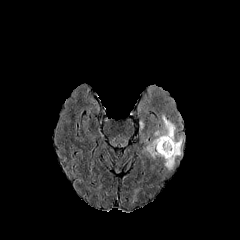
FLAIR MRI.
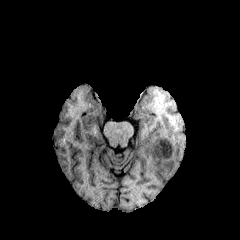
T1-weighted MRI of the same slice.
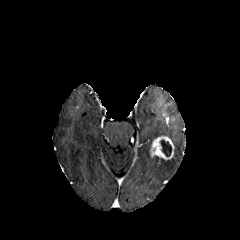
Same slice, post-contrast T1-weighted magnetic resonance.
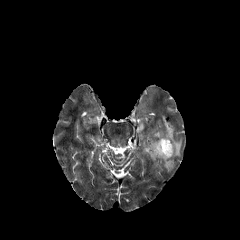
T2-weighted MR image of the same slice.
Findings:
• non-enhancing tumor core: (x1=160, y1=140, x2=171, y2=157)
• edema: (x1=143, y1=139, x2=152, y2=154), (x1=153, y1=113, x2=184, y2=170)
• enhancing tumor: (x1=149, y1=135, x2=173, y2=160)